FLAIR MR.
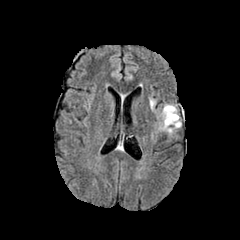
T1-weighted MR.
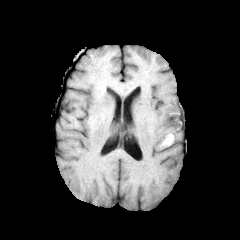
Post-contrast T1-weighted MR image.
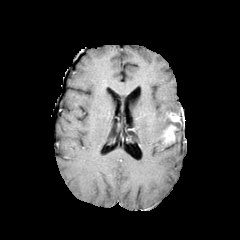
T2-weighted MRI.
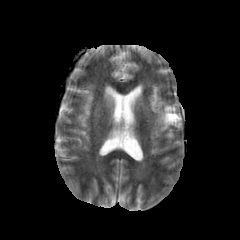
240x240 px.
Enhancing tumor: bounding box box=[167, 112, 180, 121].
Non-enhancing tumor core: bounding box box=[165, 111, 184, 132]; box=[164, 132, 174, 142].
Edema: bounding box box=[149, 96, 179, 139].